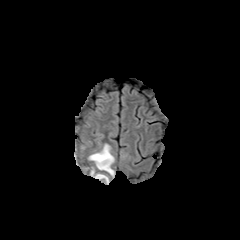
FLAIR magnetic resonance.
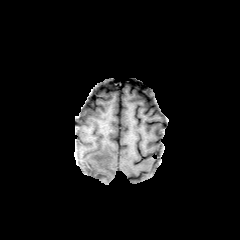
T1-weighted MR.
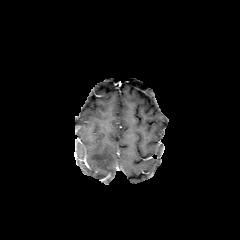
Post-contrast T1-weighted magnetic resonance of the same slice.
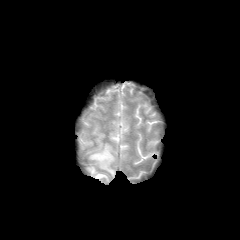
Same slice, T2-weighted MRI.
The edema is bounded by (left=86, top=143, right=114, bottom=183).